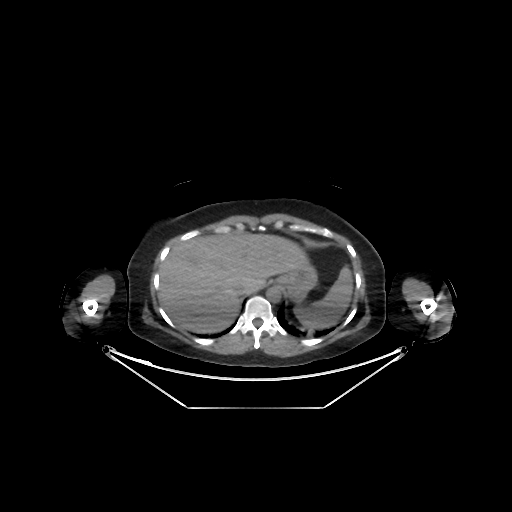

512x512 | CT scan slice

* liver: left=157, top=231, right=304, bottom=333